FLAIR MR image.
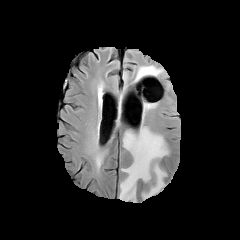
T1-weighted MR.
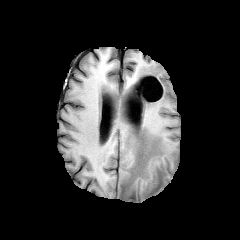
Post-contrast T1-weighted MR.
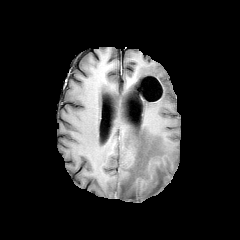
T2-weighted magnetic resonance.
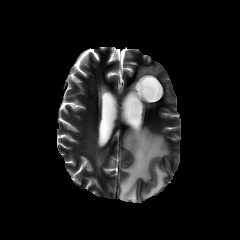
<segmentation>
  <edema>119:126:168:201, 136:66:159:79</edema>
</segmentation>